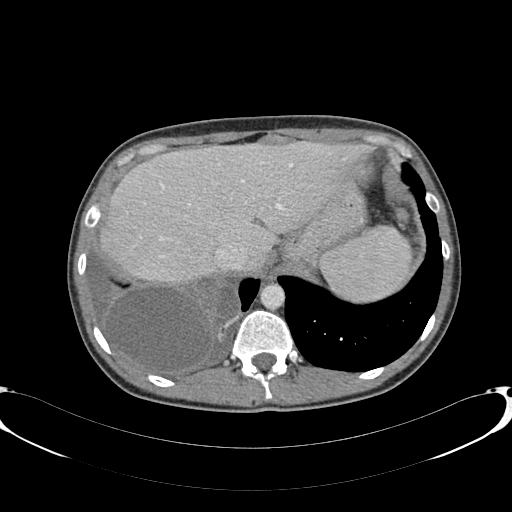
CT scan slice
The liver is bounded by [x1=102, y1=142, x2=375, y2=282].